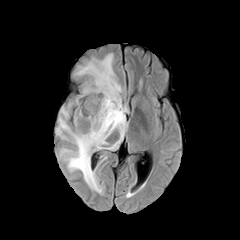
FLAIR MR.
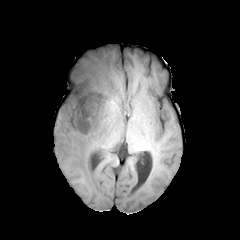
Same slice, T1-weighted MRI.
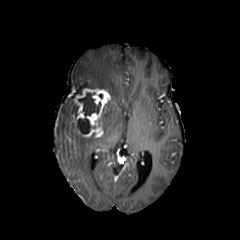
Same slice, post-contrast T1-weighted MRI.
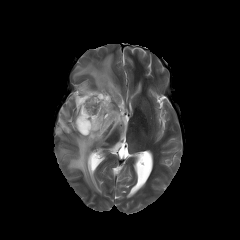
T2-weighted magnetic resonance of the same slice.
240x240 px
non-enhancing tumor core: (97,84,112,99), (73,118,91,136), (78,93,100,115) | edema: (56,54,128,192) | enhancing tumor: (75,88,110,137)